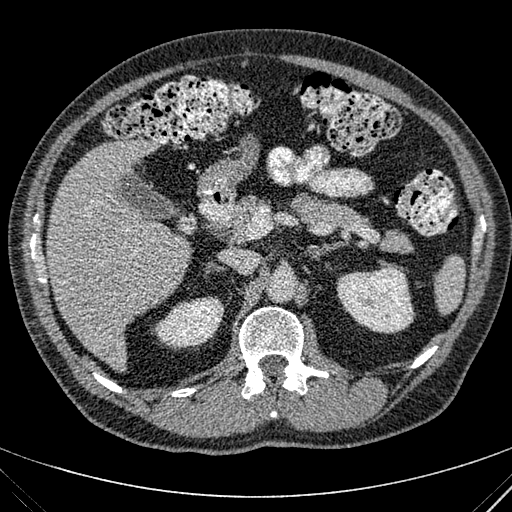 Image size 512x512, CT, Abdomen

<segmentation>
  <kidney>{"x1": 156, "y1": 297, "x2": 223, "y2": 347}, {"x1": 337, "y1": 265, "x2": 413, "y2": 332}</kidney>
  <liver_lesion>{"x1": 104, "y1": 339, "x2": 117, "y2": 356}</liver_lesion>
  <liver>{"x1": 46, "y1": 140, "x2": 190, "y2": 369}</liver>
</segmentation>